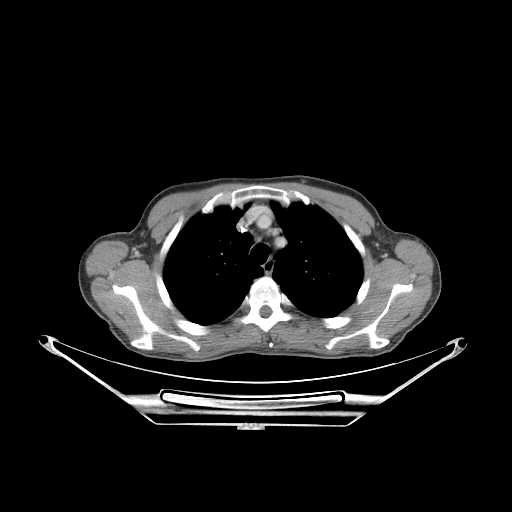
CT image, Image size 512x512

2 lung regions appear at 271, 201, 363, 317; 163, 205, 262, 324. 13 bone regions appear at 326, 284, 412, 348; 171, 335, 198, 350; 295, 192, 309, 203; 177, 320, 205, 334; 357, 280, 369, 302; 113, 285, 158, 349; 203, 195, 219, 212; 169, 219, 181, 236; 276, 189, 288, 203; 157, 276, 170, 307; 241, 277, 290, 333; 231, 186, 269, 205; 325, 317, 349, 327.